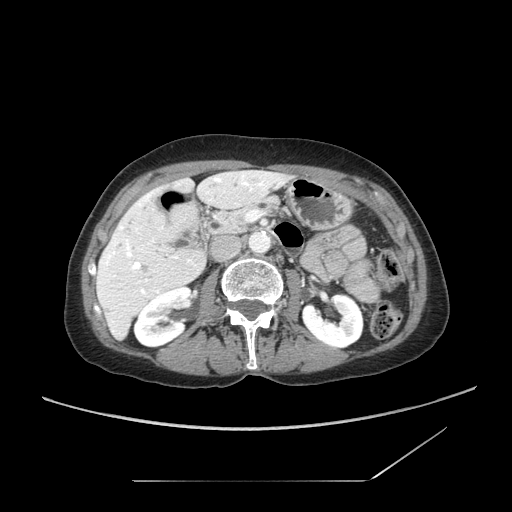
Computed tomography.

Pancreas: (208, 196, 288, 235).